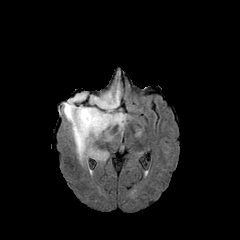
FLAIR magnetic resonance.
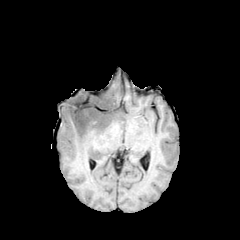
T1-weighted MR image.
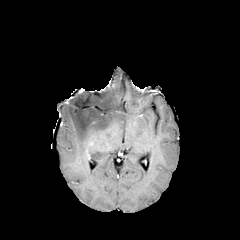
Post-contrast T1-weighted magnetic resonance.
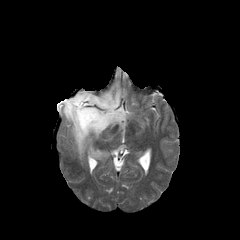
T2-weighted MR image.
Brain.
Non-enhancing tumor core = left=66, top=92, right=108, bottom=132.
Edema = left=60, top=86, right=127, bottom=160.